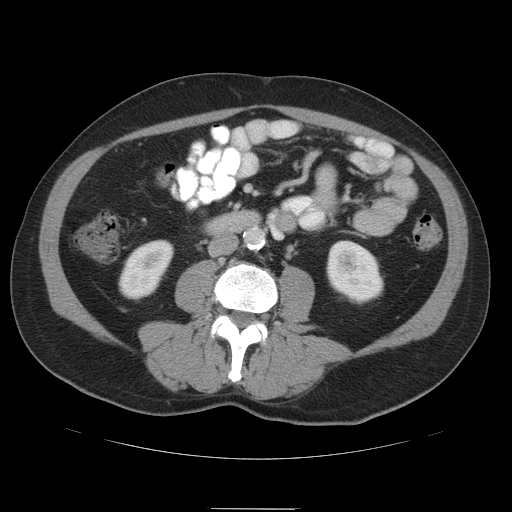
512x512; CT image
The pancreas appears at (226, 211, 255, 231).